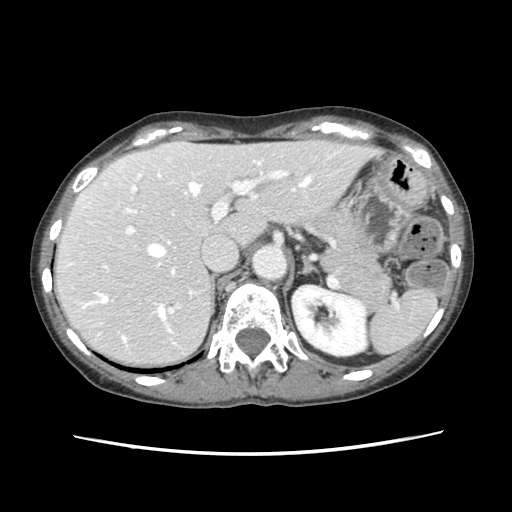 Abdomen | CT
{
  "spleen": [
    "(x1=370, y1=291, x2=437, y2=353)"
  ]
}